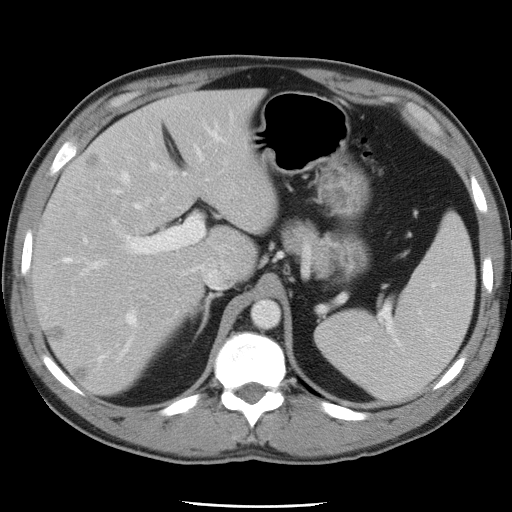

512x512 px, CT slice

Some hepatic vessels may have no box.
15 hepatic vessel regions appear at 122, 172, 129, 185; 119, 215, 203, 253; 129, 338, 131, 342; 84, 238, 86, 242; 126, 309, 136, 327; 207, 129, 216, 136; 197, 149, 199, 153; 81, 261, 104, 274; 113, 189, 120, 193; 99, 357, 102, 358; 64, 257, 74, 263; 134, 203, 142, 208; 112, 219, 116, 224; 152, 164, 154, 167; 184, 263, 228, 288.